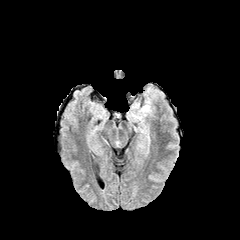
FLAIR MR.
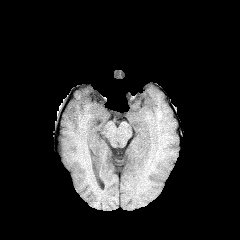
T1-weighted MRI of the same slice.
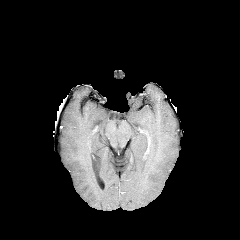
Post-contrast T1-weighted MR image of the same slice.
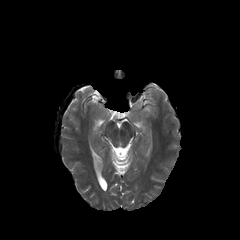
T2-weighted MR.
Brain
The edema is located at (left=139, top=98, right=151, bottom=117).